Slice 9 of 38; MR 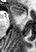 Annotated regions:
- anterior hippocampus: bbox(10, 5, 25, 16)